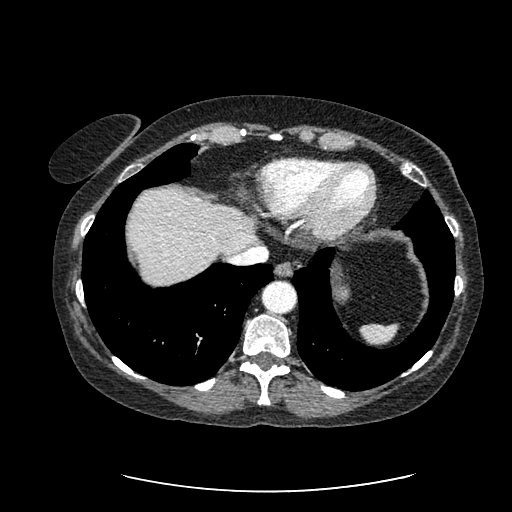 CT. 512x512 px.

Liver at <box>128,189,259,284</box>.